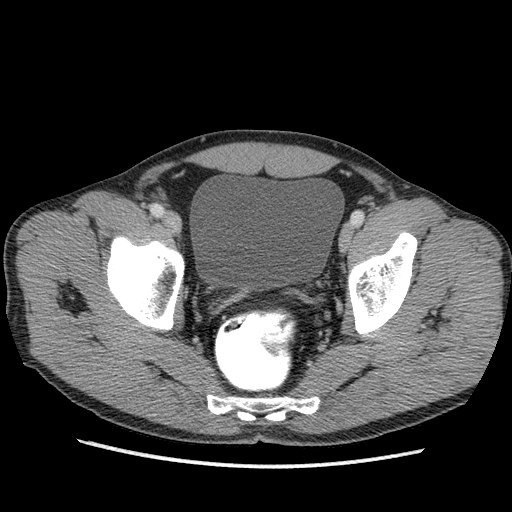

Pelvis; CT scan slice
The urinary bladder is bounded by (left=190, top=174, right=344, bottom=289).